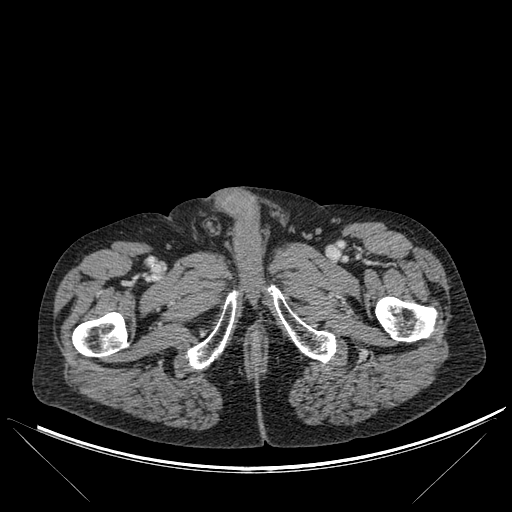

512x512. CT image.
4 bone regions appear at <box>269,285,336,362</box>, <box>187,291,236,369</box>, <box>375,297,436,341</box>, <box>72,312,128,356</box>.